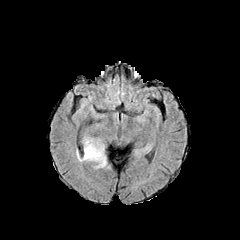
FLAIR MR.
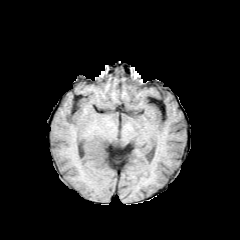
T1-weighted MR.
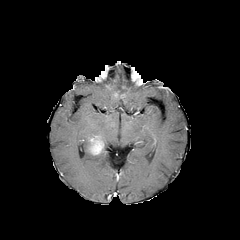
Post-contrast T1-weighted magnetic resonance of the same slice.
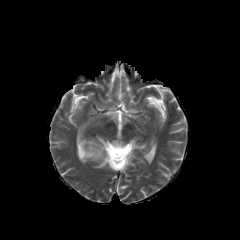
T2-weighted MR image of the same slice.
Edema: bounding box <bbox>76, 137, 106, 168</bbox>.
Enhancing tumor: bounding box <bbox>87, 137, 104, 155</bbox>.